FLAIR MR image.
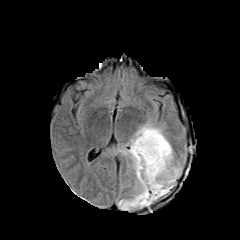
T1-weighted MR image.
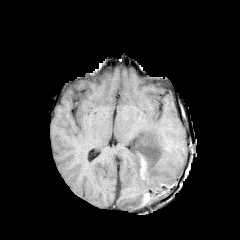
Post-contrast T1-weighted MR image.
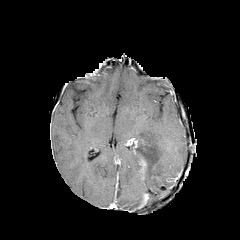
T2-weighted MR.
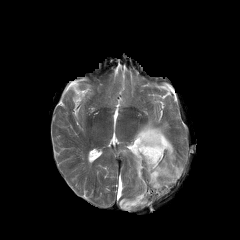
Brain
Non-enhancing tumor core = 129 138 139 153, 141 194 148 205, 166 176 176 188.
Edema = 117 120 181 210.